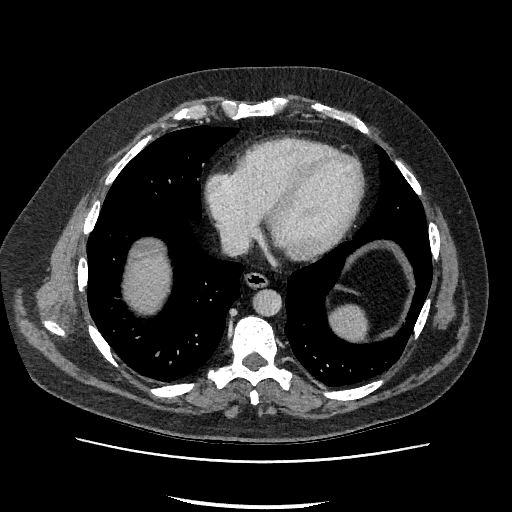

Liver; CT
Liver — 127:255:169:312.